CT image | Slice 140 of 299

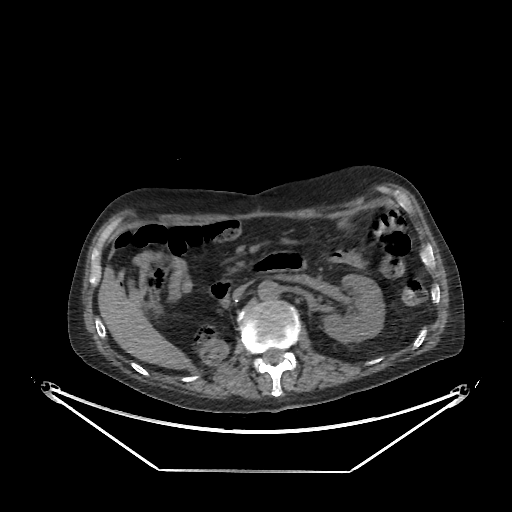
The liver appears at <bbox>99, 268, 193, 368</bbox>. The kidney appears at <bbox>317, 274, 384, 343</bbox>.